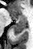
Medial temporal lobe; Magnetic resonance
The posterior hippocampus lies within 11 22 25 34. The anterior hippocampus is at 11 13 25 21.